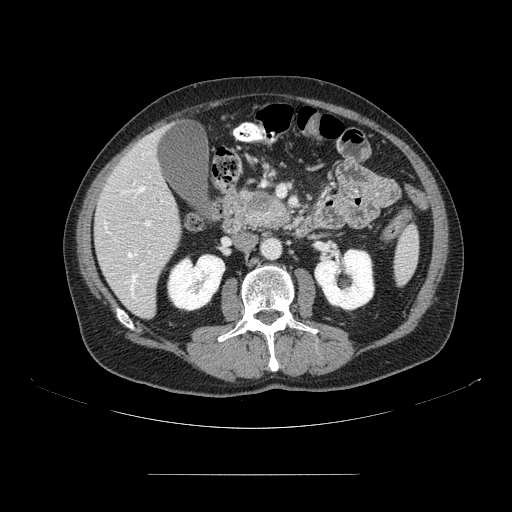
Image size 512x512, CT
Pancreatic tumor — left=244, top=191, right=270, bottom=212.
Pancreas — left=238, top=187, right=292, bottom=230.